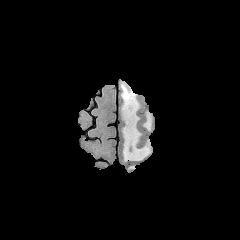
FLAIR MR image.
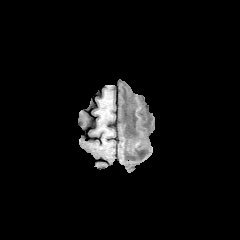
T1-weighted MR image.
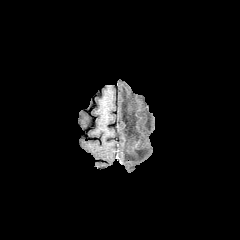
Post-contrast T1-weighted MRI of the same slice.
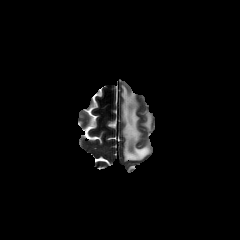
T2-weighted MRI.
Findings:
• edema: 120, 83, 151, 160